Field of view 400 mm wide, 1.37 mm slice spacing, MR image
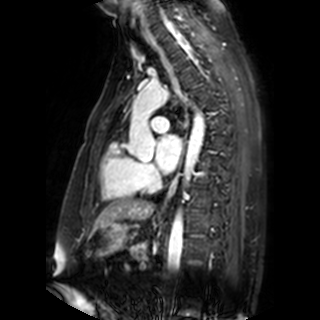
The left atrium is at region(155, 135, 181, 172).